FLAIR MR image.
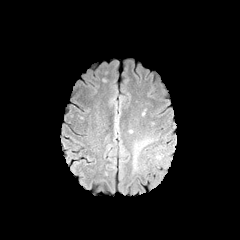
T1-weighted magnetic resonance.
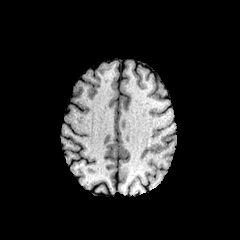
Post-contrast T1-weighted MRI.
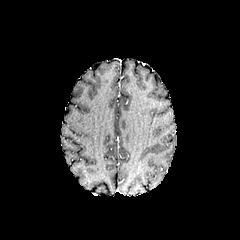
T2-weighted MR image.
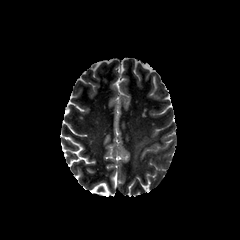
Head | Image size 240x240
{
  "edema": [
    "<bbox>133, 138, 150, 170</bbox>"
  ]
}